Image size 240x240
FLAIR magnetic resonance.
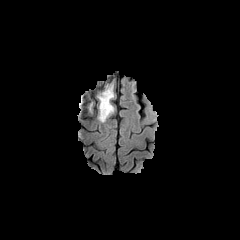
T1-weighted MRI.
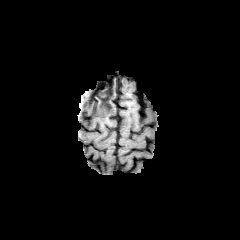
Post-contrast T1-weighted MRI.
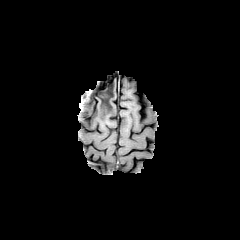
T2-weighted MR image.
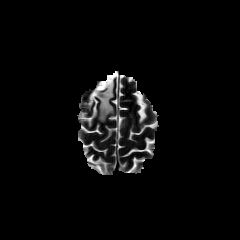
Edema at {"x1": 94, "y1": 82, "x2": 114, "y2": 127}.
Non-enhancing tumor core at {"x1": 97, "y1": 87, "x2": 107, "y2": 100}.